Brain, Field of view 240 mm wide, 1.00 mm slice spacing
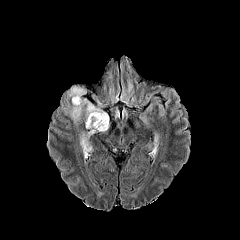
FLAIR MR image.
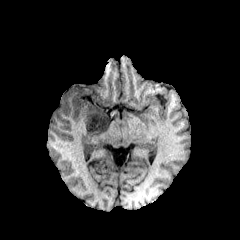
T1-weighted MRI of the same slice.
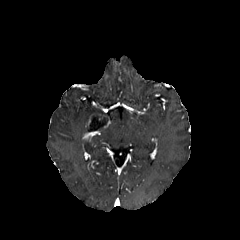
Same slice, post-contrast T1-weighted magnetic resonance.
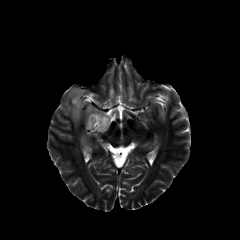
T2-weighted magnetic resonance.
edema: box(61, 88, 100, 126); box(79, 132, 92, 154) | enhancing tumor: box(83, 116, 101, 139) | non-enhancing tumor core: box(86, 111, 108, 131)